CT slice.
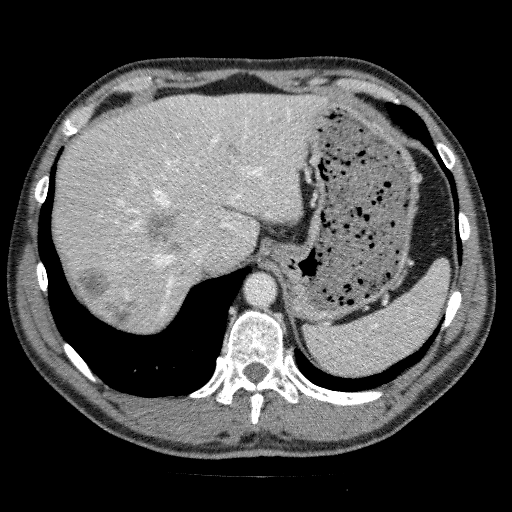

4 focal liver lesion regions appear at {"x1": 144, "y1": 208, "x2": 183, "y2": 253}, {"x1": 226, "y1": 143, "x2": 239, "y2": 154}, {"x1": 75, "y1": 265, "x2": 114, "y2": 301}, {"x1": 102, "y1": 300, "x2": 137, "y2": 328}. The liver is at {"x1": 54, "y1": 93, "x2": 325, "y2": 332}.